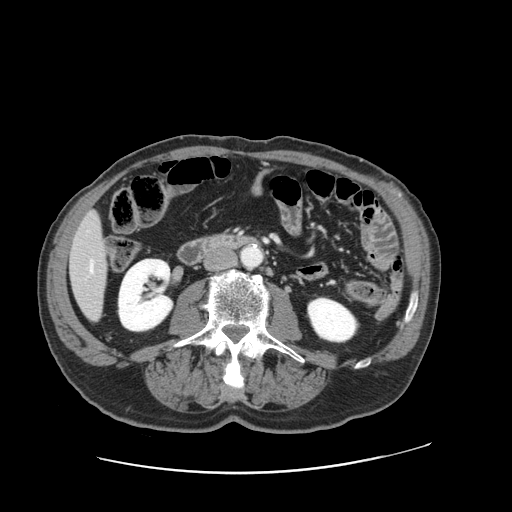

Image size 512x512. Computed tomography.

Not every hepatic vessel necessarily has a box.
• hepatic vessel: box(90, 260, 93, 273)